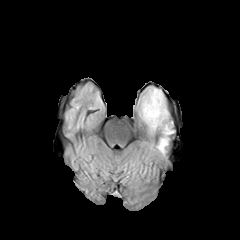
FLAIR magnetic resonance.
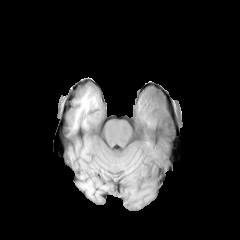
T1-weighted MR.
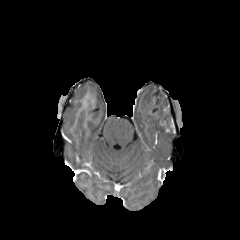
Post-contrast T1-weighted MR.
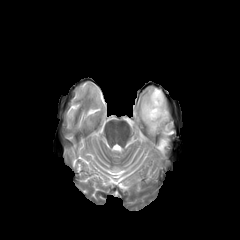
T2-weighted MR image of the same slice.
Edema at rect(151, 131, 170, 158); rect(136, 86, 160, 136).
Non-enhancing tumor core at rect(147, 87, 173, 133).